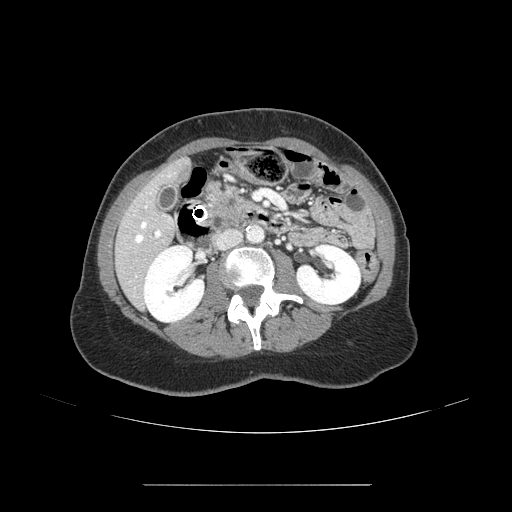 CT | Image size 512x512

The pancreatic tumor is bounded by (left=213, top=194, right=238, bottom=216). The pancreas is bounded by (left=209, top=184, right=253, bottom=230).